Slice 148/836. CT image. Pelvis. Image size 512x512.
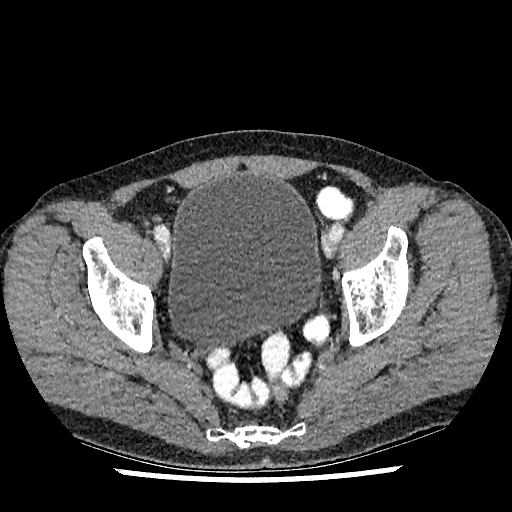
Urinary bladder at region(168, 174, 320, 349).